CT image

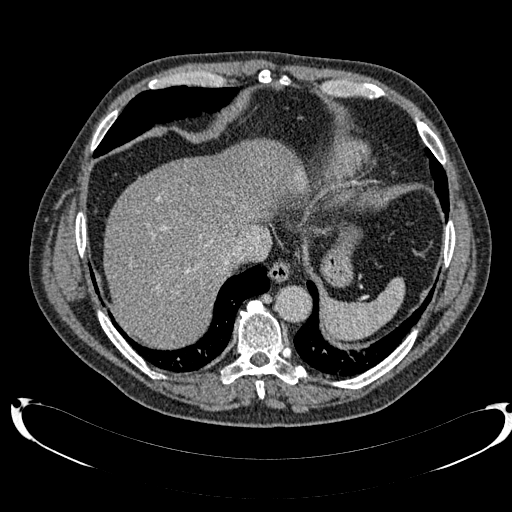

Liver: rect(104, 139, 302, 347).
Hepatic lesion: rect(164, 154, 230, 212).